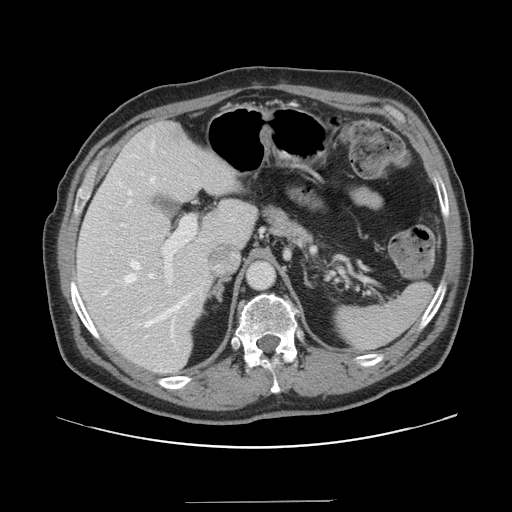 CT scan slice | Abdomen

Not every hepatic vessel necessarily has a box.
Hepatic vessel = box(148, 307, 150, 308); box(124, 274, 136, 283); box(128, 190, 131, 194); box(131, 260, 140, 269); box(162, 216, 195, 283); box(144, 309, 147, 311); box(138, 288, 199, 342); box(104, 291, 106, 293); box(150, 177, 154, 183); box(149, 274, 152, 277); box(128, 201, 130, 203).